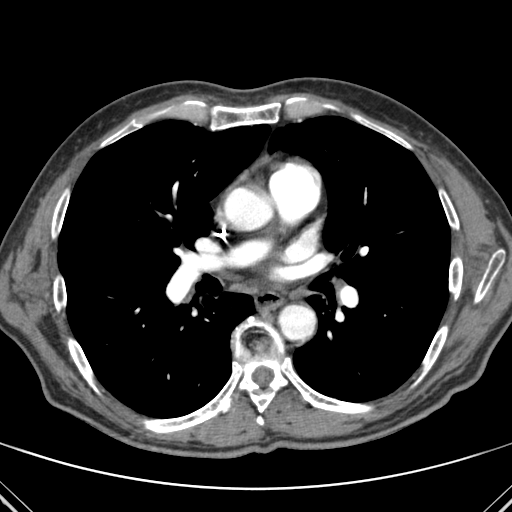
CT image | Chest | 512x512

Annotated regions:
• bone: (left=142, top=316, right=372, bottom=432), (left=474, top=250, right=502, bottom=302), (left=51, top=189, right=69, bottom=238), (left=449, top=257, right=462, bottom=299), (left=286, top=97, right=305, bottom=107), (left=184, top=101, right=281, bottom=129), (left=256, top=416, right=263, bottom=424), (left=353, top=115, right=410, bottom=148), (left=417, top=326, right=447, bottom=381), (left=101, top=120, right=141, bottom=146), (left=53, top=278, right=66, bottom=310), (left=166, top=276, right=188, bottom=303), (left=68, top=339, right=98, bottom=392), (left=439, top=189, right=458, bottom=229)
• lung: (left=58, top=116, right=450, bottom=417)